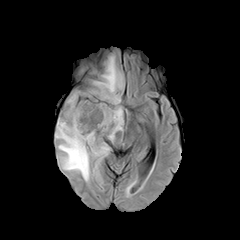
FLAIR magnetic resonance.
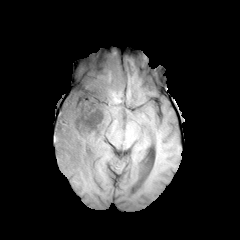
T1-weighted MR.
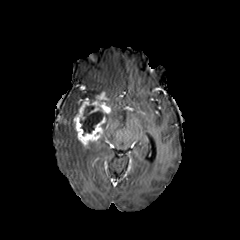
Post-contrast T1-weighted magnetic resonance of the same slice.
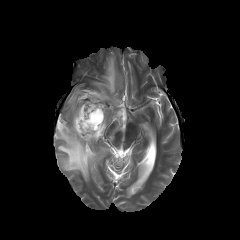
T2-weighted MRI of the same slice.
edema:
  - bbox=[56, 94, 110, 181]
  - bbox=[93, 57, 124, 140]
enhancing_tumor:
  - bbox=[73, 91, 109, 145]
non-enhancing_tumor_core:
  - bbox=[83, 90, 109, 106]
  - bbox=[80, 106, 106, 132]